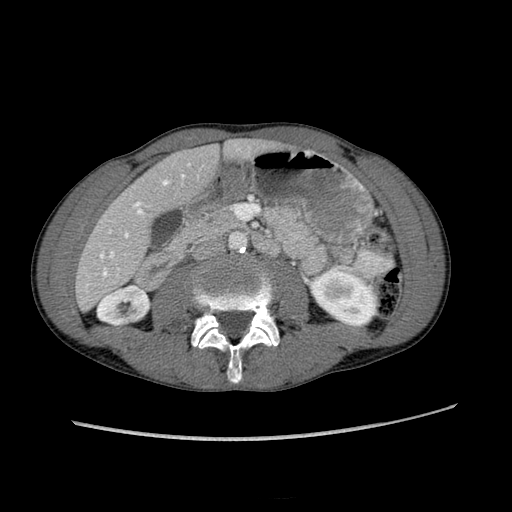
CT. Abdomen.
kidney: (97,286,148,324), (311,269,375,325) | liver: (79,141,273,299)